Slice index 78, 240x240 px, Head
FLAIR MR image.
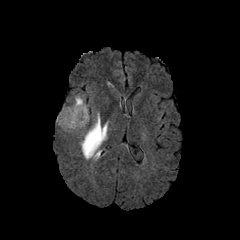
T1-weighted MR image.
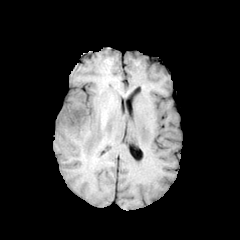
Post-contrast T1-weighted MRI.
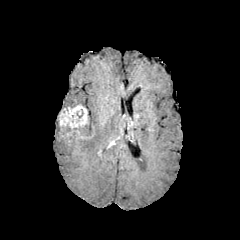
T2-weighted MRI.
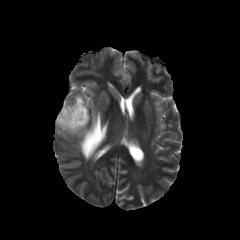
3 edema regions are located at (left=58, top=124, right=74, bottom=133), (left=79, top=112, right=108, bottom=161), (left=64, top=94, right=87, bottom=108). 2 enhancing tumor regions are located at (left=79, top=126, right=94, bottom=139), (left=58, top=104, right=88, bottom=133). The non-enhancing tumor core lies within (left=78, top=119, right=92, bottom=136).